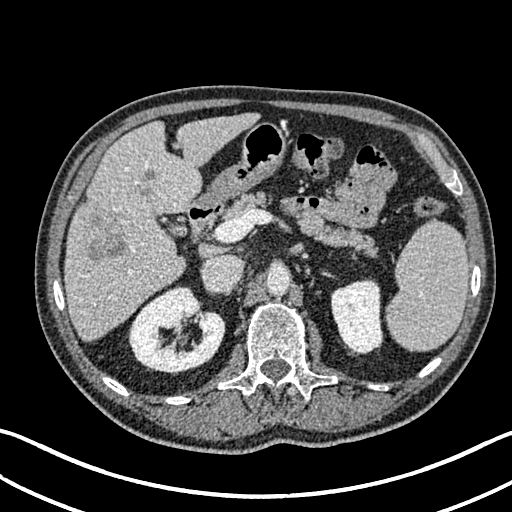
512x512; Abdomen; Computed tomography

focal liver lesion: [135,172,155,195], [89,214,129,257] | kidney: [130,288,224,371], [332,281,381,352] | liver: [65,113,258,340]